240x240. Head.
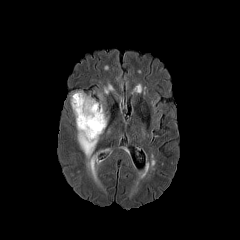
FLAIR MR.
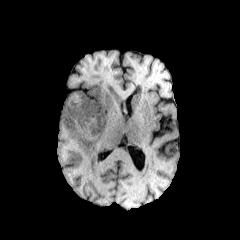
Same slice, T1-weighted MR.
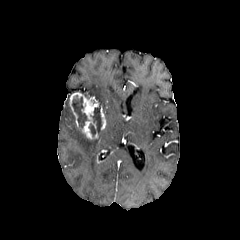
Post-contrast T1-weighted MR.
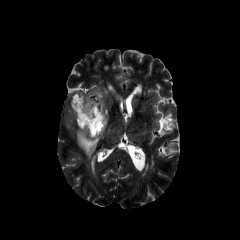
T2-weighted MRI.
Findings:
- enhancing tumor: (left=100, top=106, right=105, bottom=130), (left=69, top=92, right=99, bottom=139)
- non-enhancing tumor core: (left=89, top=105, right=102, bottom=136), (left=72, top=96, right=86, bottom=127)
- edema: (left=77, top=129, right=99, bottom=158), (left=102, top=148, right=113, bottom=161)